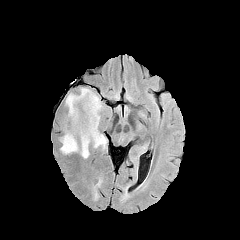
FLAIR MR.
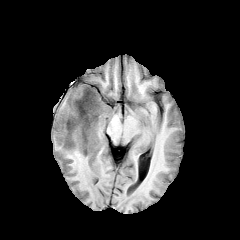
T1-weighted MRI of the same slice.
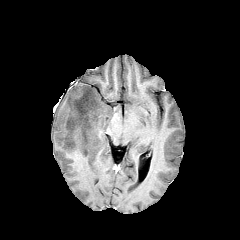
Post-contrast T1-weighted MRI.
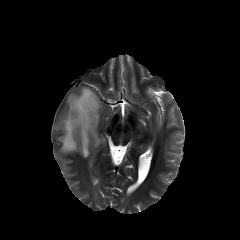
T2-weighted MR of the same slice.
Non-enhancing tumor core at x1=66 y1=90 x2=96 y2=137.
Edema at x1=58 y1=87 x2=107 y2=158.